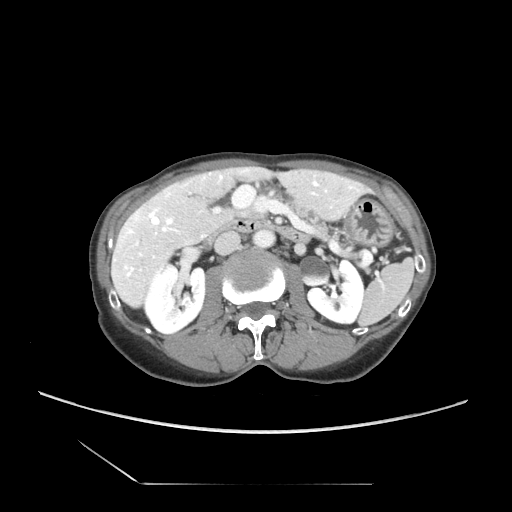
CT scan slice

pancreas:
  - <bbox>279, 191, 350, 246</bbox>